Slice 30 of 76. CT image.

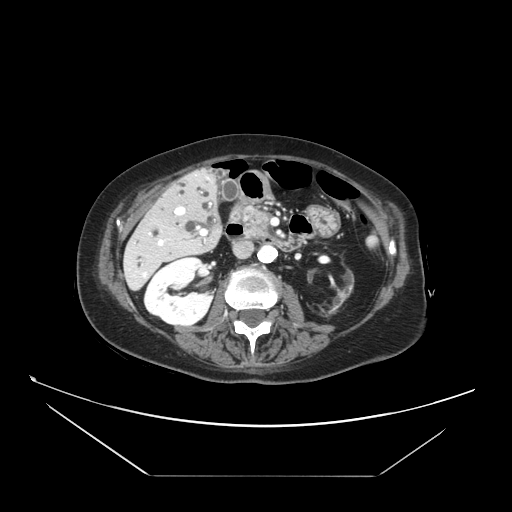
The pancreas is bounded by 243 207 272 238. The pancreatic tumor is at 251 212 268 234.